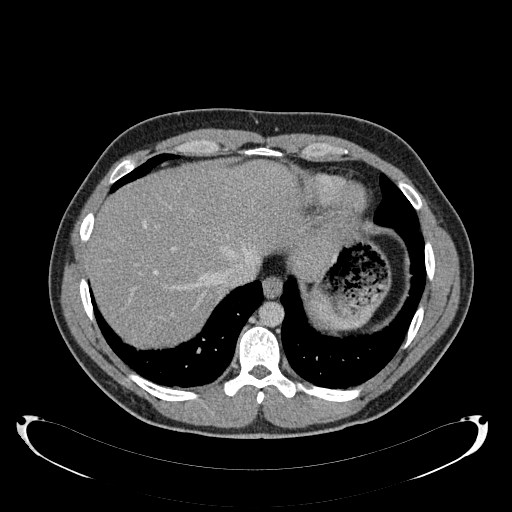 Abdomen | CT | 512x512
• liver: [88, 161, 332, 345]